Pelvis. Slice 3 of 20.
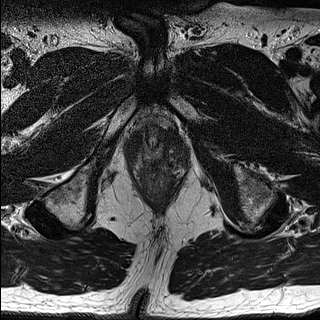
T2-weighted MR image.
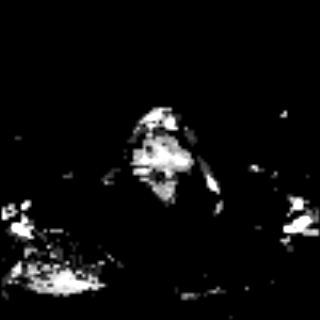
ADC MR image of the same slice.
<segmentation>
  <prostate_transition_zone>(143, 131, 166, 150)</prostate_transition_zone>
  <prostate_peripheral_zone>(135, 139, 168, 162)</prostate_peripheral_zone>
</segmentation>